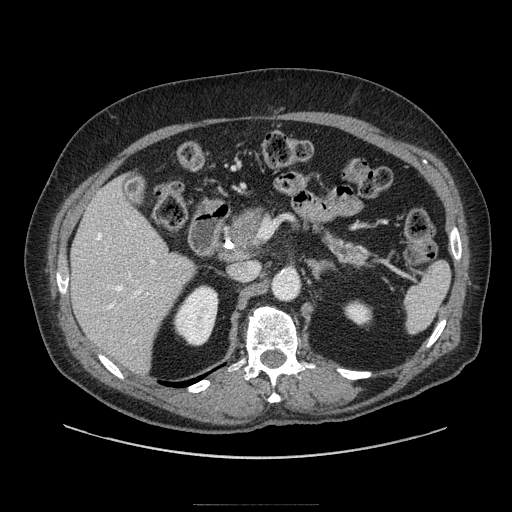 CT image

2 pancreas regions are bounded by {"x1": 320, "y1": 229, "x2": 368, "y2": 266}, {"x1": 233, "y1": 209, "x2": 262, "y2": 247}. The pancreatic tumor is bounded by {"x1": 231, "y1": 218, "x2": 242, "y2": 231}.